FLAIR magnetic resonance.
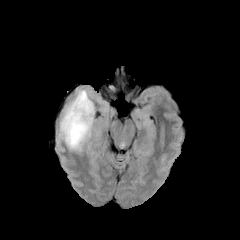
T1-weighted magnetic resonance.
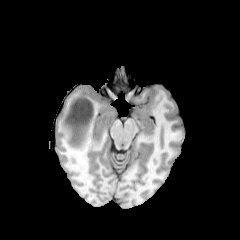
Post-contrast T1-weighted MR.
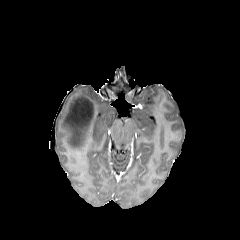
T2-weighted magnetic resonance.
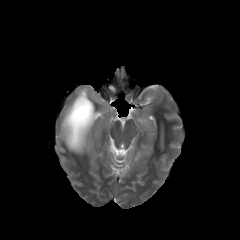
Image size 240x240
Non-enhancing tumor core: bounding box (left=67, top=98, right=94, bottom=127).
Edema: bounding box (left=59, top=100, right=96, bottom=151), (left=74, top=89, right=97, bottom=109).